Chest. Slice 525 of 588. CT image.

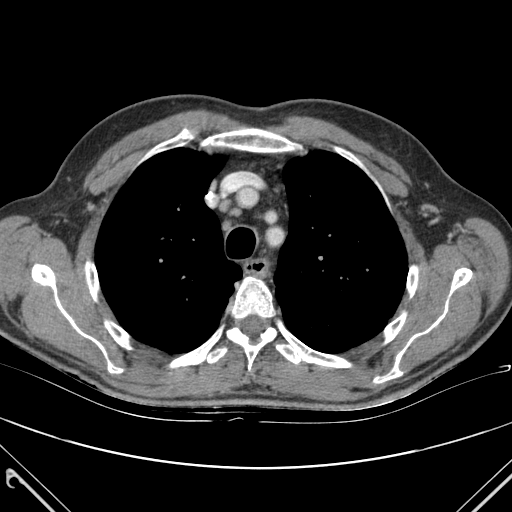 bone:
  - box=[85, 262, 98, 300]
  - box=[105, 321, 130, 349]
  - box=[407, 266, 417, 296]
  - box=[145, 129, 194, 158]
  - box=[450, 268, 472, 294]
  - box=[202, 129, 295, 151]
  - box=[335, 147, 362, 166]
  - box=[374, 301, 448, 382]
  - box=[232, 277, 273, 317]
  - box=[227, 327, 276, 369]
  - box=[276, 322, 350, 367]
  - box=[170, 329, 226, 367]
  - box=[32, 264, 122, 372]
  - box=[384, 313, 406, 342]
lung:
  - box=[274, 150, 407, 352]
  - box=[95, 148, 241, 352]